CT slice. Slice 321 of 654.

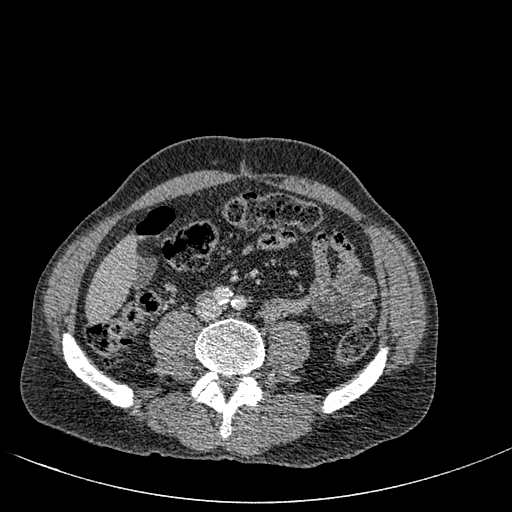

Segmented structures:
* liver: box(86, 238, 135, 320)